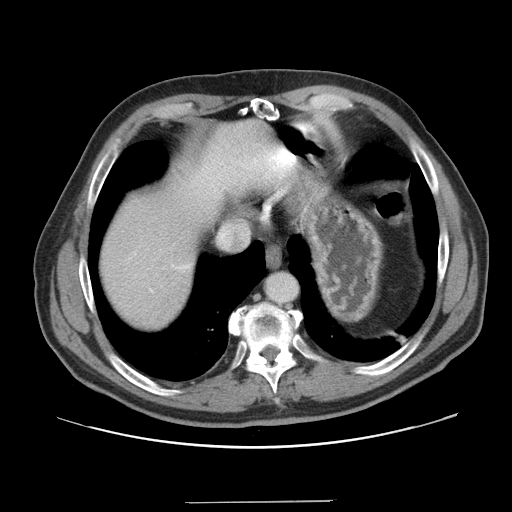
Abdomen. CT. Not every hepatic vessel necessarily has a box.
* hepatic vessel: box(221, 234, 224, 238)